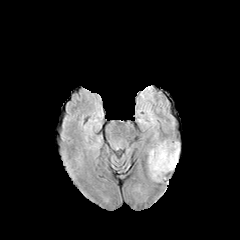
FLAIR MR image.
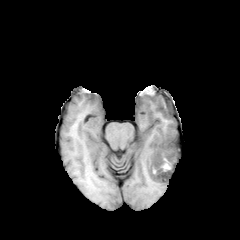
T1-weighted MR image.
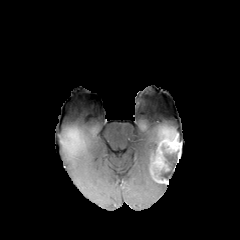
Same slice, post-contrast T1-weighted MRI.
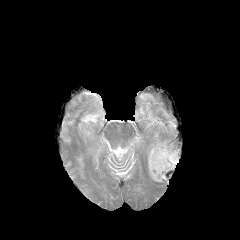
T2-weighted MR.
Brain
{
  "edema": [
    "bbox(148, 142, 159, 158)"
  ],
  "enhancing_tumor": [
    "bbox(163, 140, 180, 162)"
  ],
  "non-enhancing_tumor_core": [
    "bbox(147, 141, 179, 182)"
  ]
}